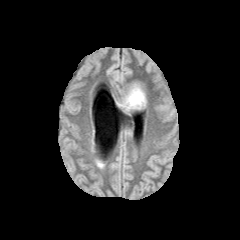
FLAIR MR image.
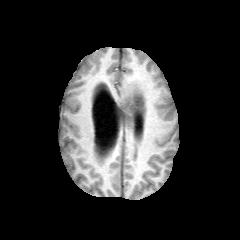
Same slice, T1-weighted magnetic resonance.
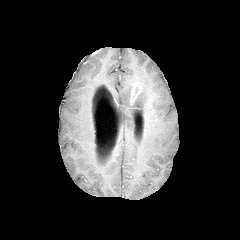
Post-contrast T1-weighted MR.
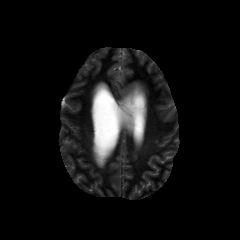
T2-weighted MR of the same slice.
Image size 240x240
{
  "edema": [
    "112, 80, 149, 114"
  ],
  "enhancing_tumor": [
    "128, 84, 140, 106"
  ]
}